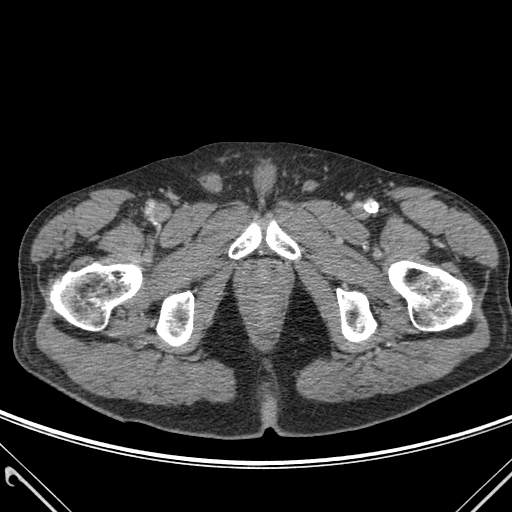

512x512 px | CT scan slice

{"bone": ["50,263,141,330", "229,223,261,258", "157,291,193,345", "388,261,471,330", "337,288,376,341", "266,221,299,259"]}